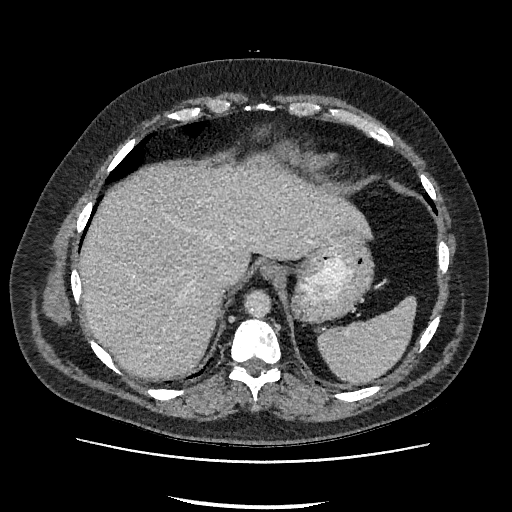
Image size 512x512. Liver. CT image. Liver at (left=80, top=161, right=370, bottom=377).